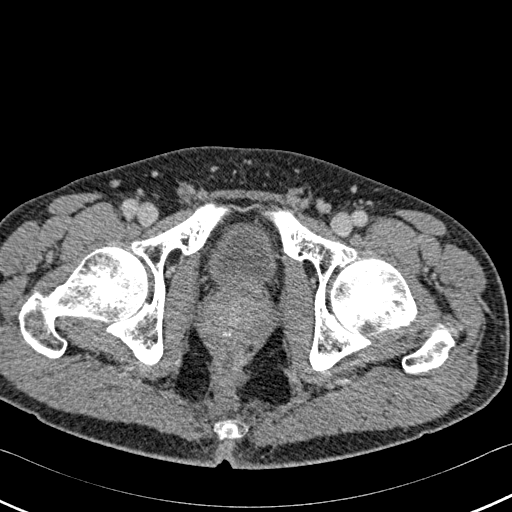

512x512. CT slice. {"urinary_bladder": ["[208,219,276,296]"], "bone": ["[271,211,416,371]", "[215,420,246,438]", "[402,325,454,372]", "[19,204,226,365]"]}